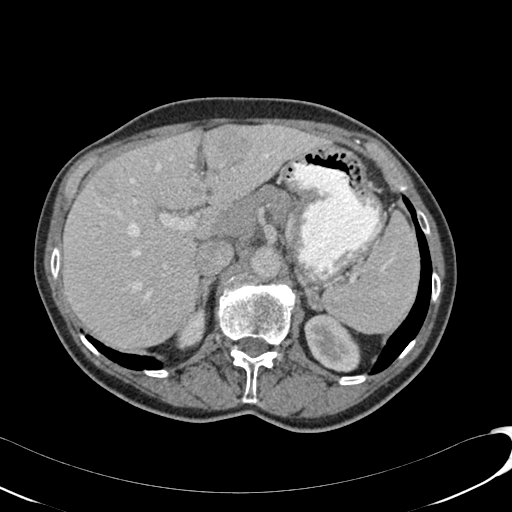
CT slice
<segmentation>
  <focal_liver_lesion>x1=133 y1=310 x2=142 y2=318, x1=95 y1=166 x2=115 y2=195, x1=212 y1=126 x2=253 y2=165</focal_liver_lesion>
  <kidney>x1=305 y1=315 x2=358 y2=371, x1=180 y1=310 x2=203 y2=347</kidney>
  <liver>x1=63 y1=124 x2=333 y2=347</liver>
</segmentation>